CT scan slice, Image size 512x512, Slice 538 of 565, Chest

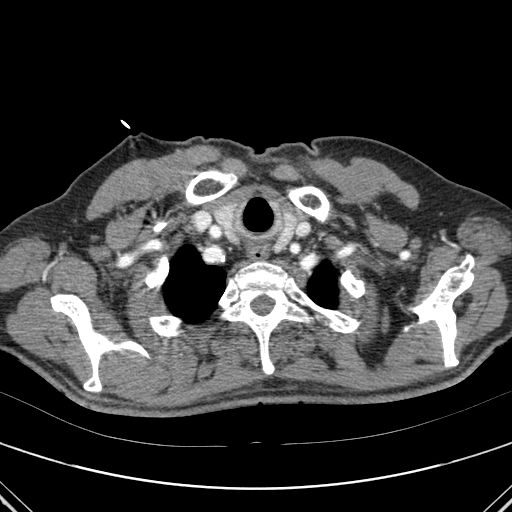 Lung at {"x1": 308, "y1": 260, "x2": 337, "y2": 308}, {"x1": 163, "y1": 245, "x2": 226, "y2": 322}.
Bone at {"x1": 400, "y1": 251, "x2": 409, "y2": 258}, {"x1": 145, "y1": 254, "x2": 168, "y2": 288}, {"x1": 50, "y1": 294, "x2": 149, "y2": 391}, {"x1": 409, "y1": 255, "x2": 474, "y2": 366}, {"x1": 185, "y1": 170, "x2": 236, "y2": 204}, {"x1": 219, "y1": 262, "x2": 360, "y2": 374}, {"x1": 153, "y1": 222, "x2": 167, "y2": 233}, {"x1": 288, "y1": 186, "x2": 329, "y2": 221}, {"x1": 340, "y1": 270, "x2": 364, "y2": 297}, {"x1": 149, "y1": 316, "x2": 180, "y2": 336}.